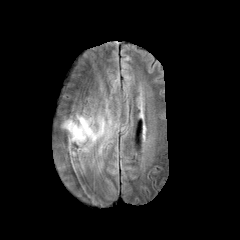
FLAIR MRI.
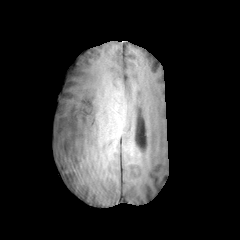
T1-weighted MR.
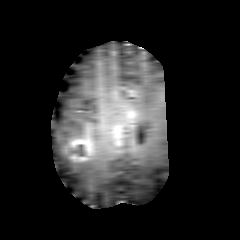
Post-contrast T1-weighted MRI.
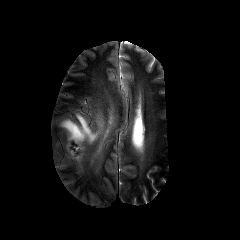
T2-weighted MR image of the same slice.
Brain
Enhancing tumor — <box>72,140,92,151</box>.
Non-enhancing tumor core — <box>66,141,93,162</box>.
Edema — <box>62,113,104,144</box>.